FLAIR MR.
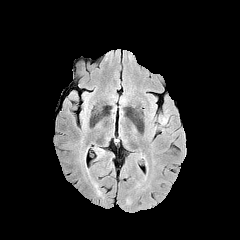
T1-weighted MR image.
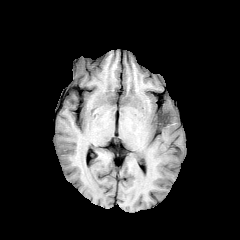
Post-contrast T1-weighted MR.
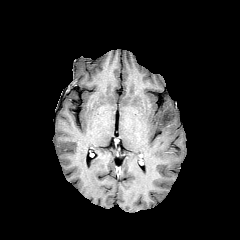
T2-weighted MR image.
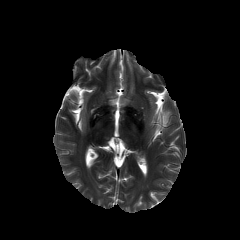
Image size 240x240, Brain
Edema = left=156, top=110, right=169, bottom=130.